512x512 px. Slice 346/629. CT scan slice.
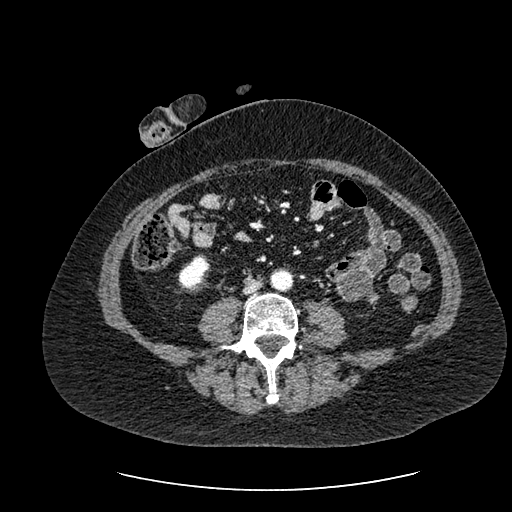 The kidney appears at (left=179, top=256, right=208, bottom=288).